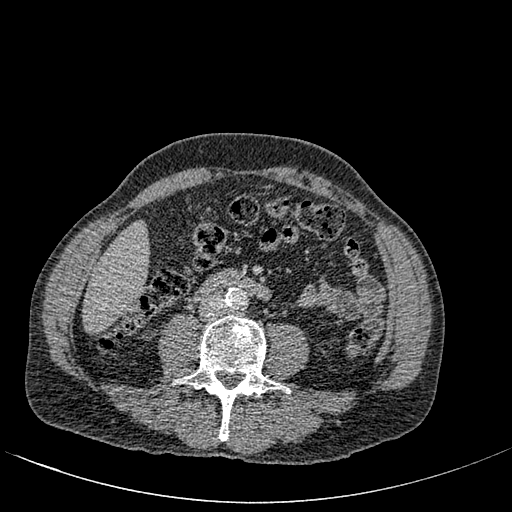
Computed tomography
<segmentation>
  <liver>x1=84, y1=224, x2=147, y2=329</liver>
</segmentation>